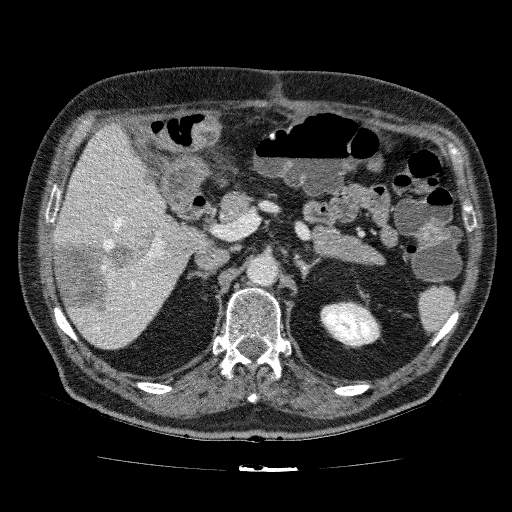

CT image. Abdomen.

The liver lies within left=50, top=121, right=211, bottom=349. The kidney lies within left=321, top=302, right=379, bottom=345. 3 liver lesion regions are located at left=139, top=168, right=155, bottom=187; left=50, top=226, right=156, bottom=313; left=160, top=252, right=172, bottom=265.